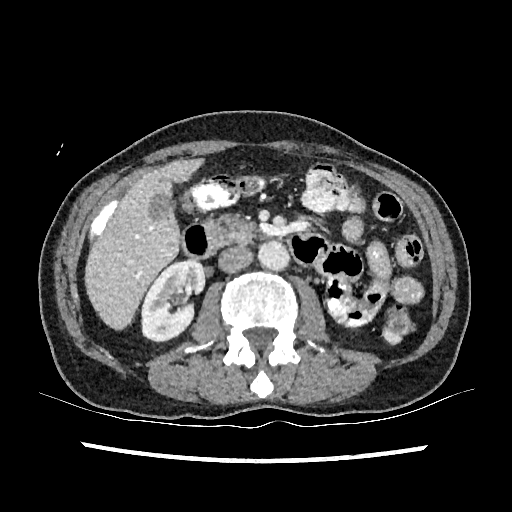 CT slice

The liver is at rect(87, 159, 202, 327). The hepatic lesion is bounded by rect(148, 192, 172, 220). The kidney lies within rect(142, 260, 204, 340).